FLAIR MR image.
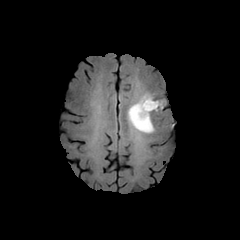
T1-weighted MR image.
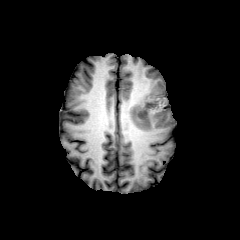
Post-contrast T1-weighted MRI.
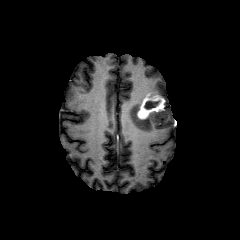
T2-weighted magnetic resonance.
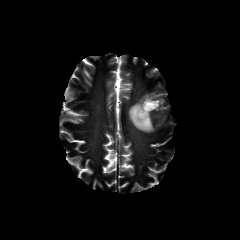
<segmentation>
  <non-enhancing_tumor_core>145, 100, 160, 109</non-enhancing_tumor_core>
  <enhancing_tumor>136, 94, 164, 119</enhancing_tumor>
  <edema>127, 92, 156, 133</edema>
</segmentation>